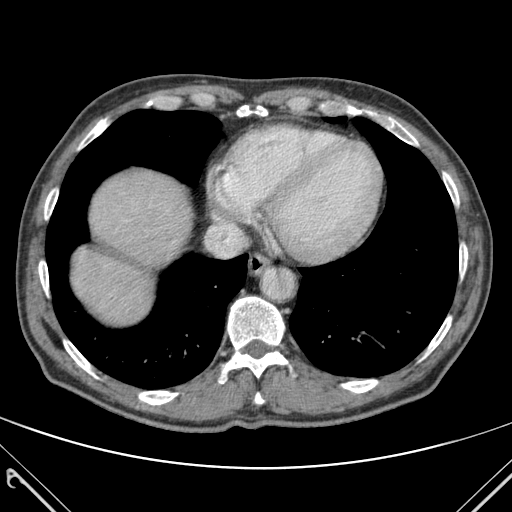

Computed tomography
Lung at <bbox>326, 117, 345, 122</bbox>, <bbox>289, 117, 458, 376</bbox>, <bbox>45, 109, 247, 388</bbox>.
Bone at <bbox>424, 317, 451, 356</bbox>, <bbox>443, 173, 458, 203</bbox>, <bbox>64, 340, 96, 377</bbox>, <bbox>342, 380, 377, 392</bbox>, <bbox>237, 105, 267, 116</bbox>, <bbox>139, 391, 177, 404</bbox>, <bbox>366, 111, 417, 144</bbox>, <bbox>39, 260, 48, 295</bbox>, <bbox>45, 188, 58, 219</bbox>, <bbox>79, 119, 107, 147</bbox>, <bbox>219, 297, 287, 383</bbox>, <bbox>459, 244, 467, 276</bbox>, <bbox>255, 393, 263, 403</bbox>.
Liver at <bbox>72, 169, 191, 325</bbox>.